Abdomen; Computed tomography 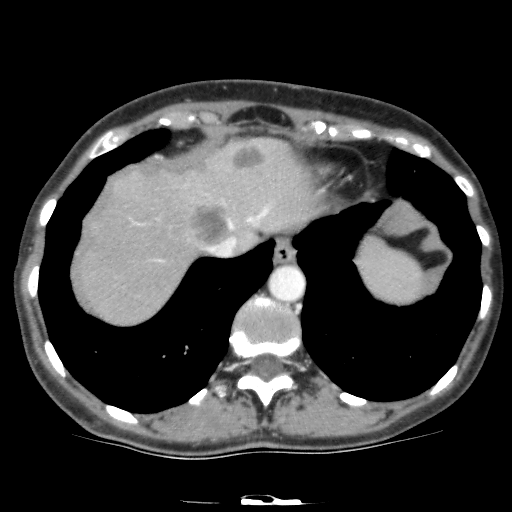
The liver is bounded by x1=73, y1=137, x2=317, y2=326. 2 hepatic lesion regions are bounded by x1=188, y1=201, x2=231, y2=245; x1=230, y1=143, x2=266, y2=169.